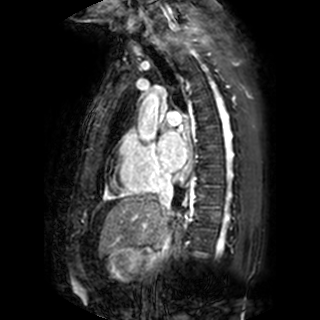 Heart | MRI slice

The left atrium is at {"x1": 159, "y1": 130, "x2": 187, "y2": 170}.